FLAIR MRI.
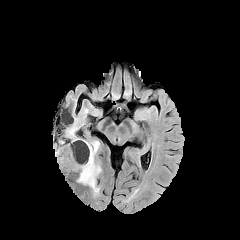
T1-weighted magnetic resonance.
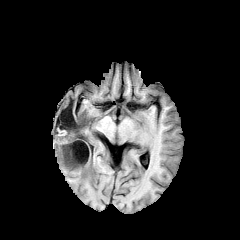
Post-contrast T1-weighted magnetic resonance.
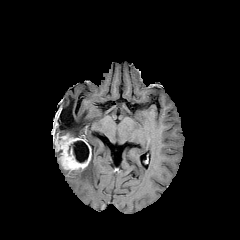
T2-weighted MR image.
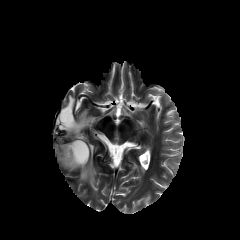
The edema is bounded by (58, 95, 101, 193). The enhancing tumor is located at (55, 134, 91, 169). 3 non-enhancing tumor core regions appear at (69, 140, 89, 163), (53, 128, 65, 147), (69, 122, 84, 130).